Slice 596 of 683 | Abdomen | Field of view 438x438 mm | CT slice
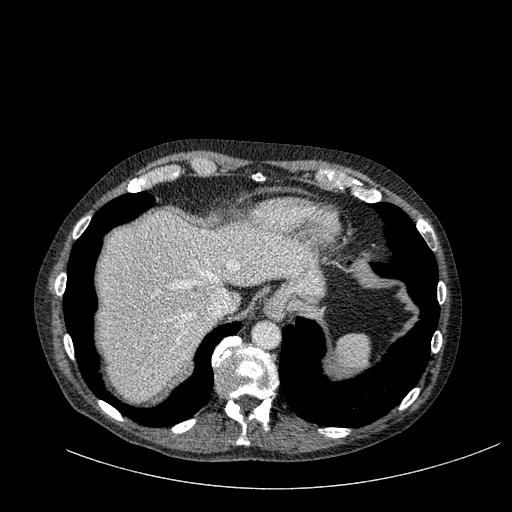 2 liver regions are bounded by (left=231, top=291, right=240, bottom=305), (left=98, top=210, right=311, bottom=400).